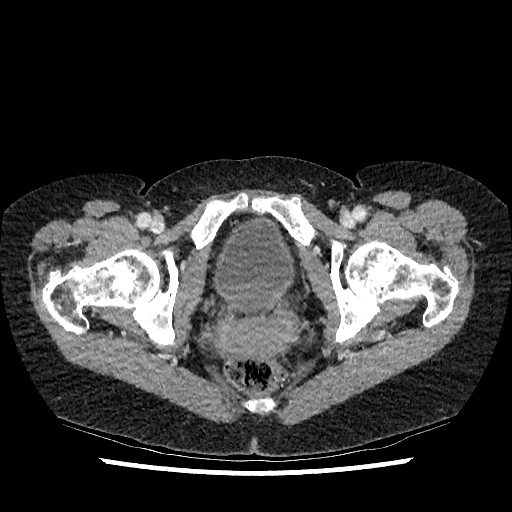

Pelvis, CT scan slice
urinary bladder: box(211, 213, 296, 297)